FLAIR MR image.
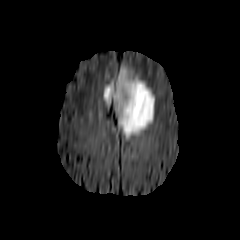
T1-weighted MR.
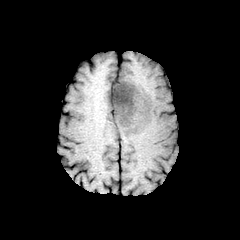
Post-contrast T1-weighted MR.
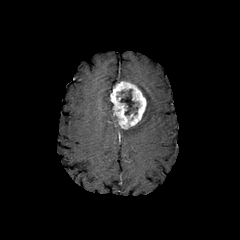
T2-weighted MRI.
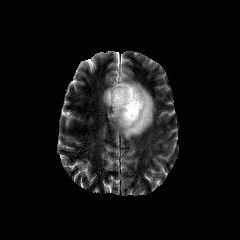
Head
The enhancing tumor is bounded by [x1=108, y1=80, x2=146, y2=129]. The non-enhancing tumor core is bounded by [x1=120, y1=89, x2=139, y2=115]. 2 edema regions appear at [x1=103, y1=84, x2=113, y2=106], [x1=118, y1=67, x2=155, y2=139].